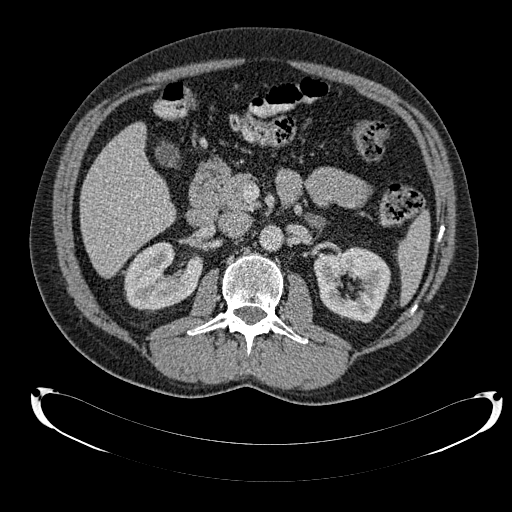
CT slice. Abdomen.
kidney: (314,248,389,322), (125,243,201,309) | liver: (80,123,175,276)